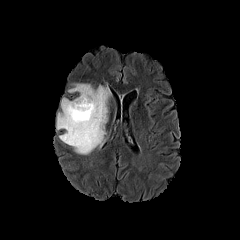
FLAIR magnetic resonance.
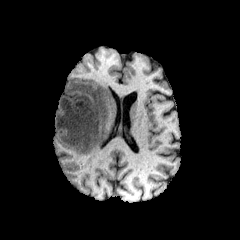
T1-weighted MR of the same slice.
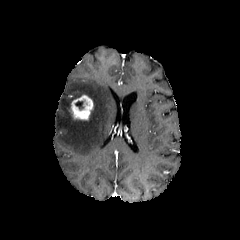
Post-contrast T1-weighted MR image.
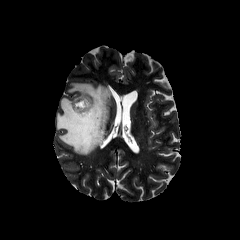
T2-weighted MR of the same slice.
Head
Edema — 55,83,111,155.
Enhancing tumor — 70,94,93,120.